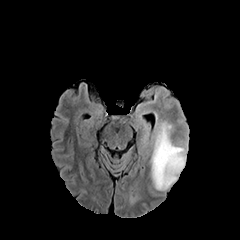
FLAIR MR.
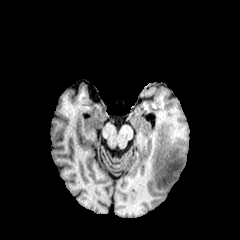
Same slice, T1-weighted MR image.
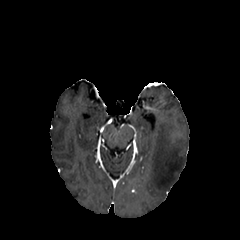
Post-contrast T1-weighted magnetic resonance.
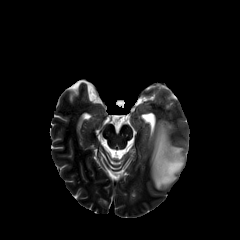
T2-weighted magnetic resonance.
Image size 240x240
edema:
  - (x1=150, y1=118, x2=188, y2=189)